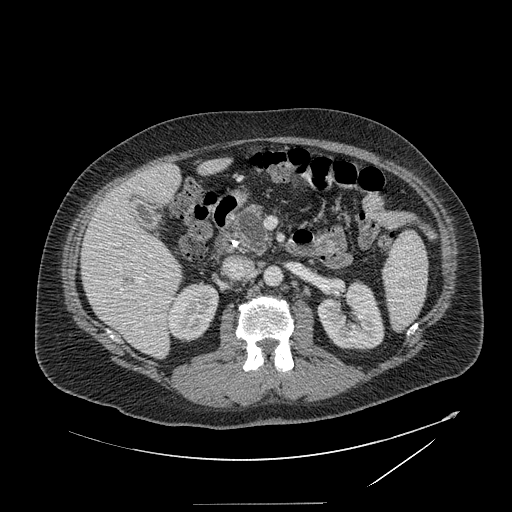
Computed tomography. 512x512.

The pancreas is bounded by box(232, 206, 272, 255).